FLAIR magnetic resonance.
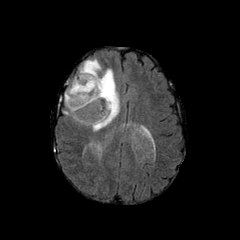
T1-weighted MR.
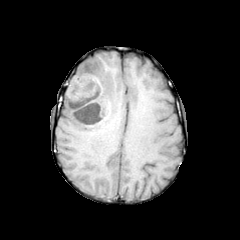
Post-contrast T1-weighted MRI.
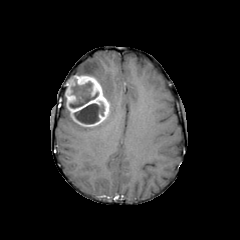
T2-weighted MRI.
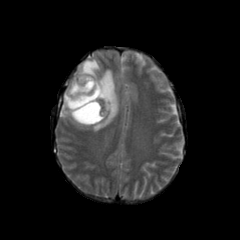
240x240 px.
<segmentation>
  <non-enhancing_tumor_core>69,78,98,108; 73,102,105,124</non-enhancing_tumor_core>
  <edema>78,59,119,131; 63,97,70,116</edema>
  <enhancing_tumor>65,75,109,126</enhancing_tumor>
</segmentation>